Slice index 409 | CT 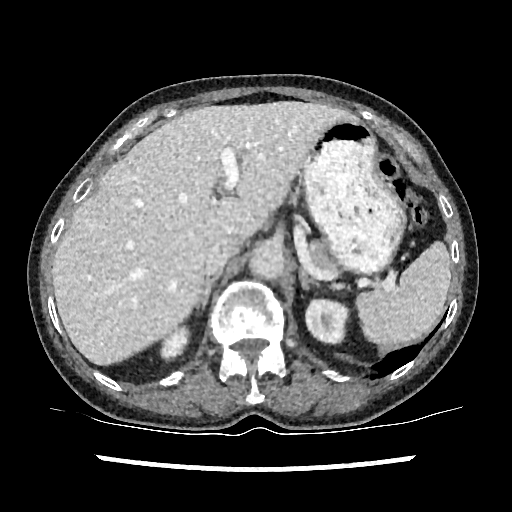

Annotated regions:
* liver: 53 103 350 363
* kidney: 311 302 324 310, 327 303 345 339, 165 334 184 355